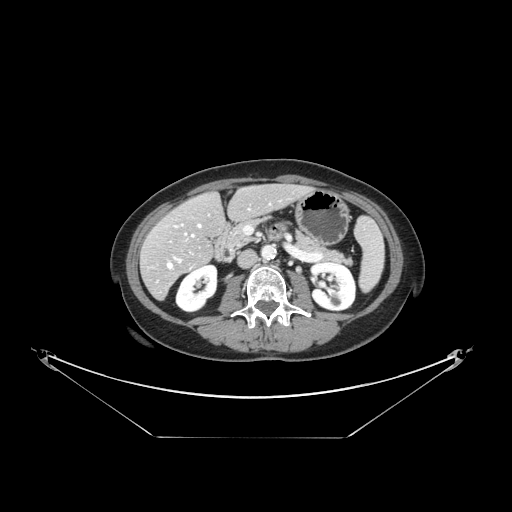

CT
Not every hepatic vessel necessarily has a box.
Hepatic vessel: box=[198, 225, 200, 226]; box=[178, 259, 180, 261].